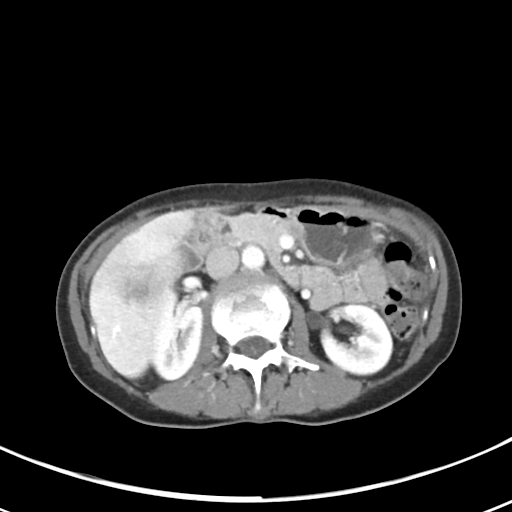 CT slice
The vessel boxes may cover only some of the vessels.
{"liver_tumor": ["rect(96, 255, 175, 311)"]}